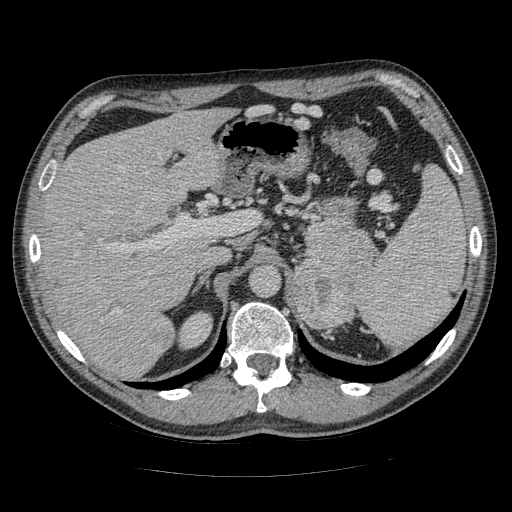 Abdomen. 512x512 px. Computed tomography.
Segmented structures:
- pancreatic tumor: (left=293, top=267, right=354, bottom=329)
- pancreas: (left=291, top=222, right=376, bottom=316)